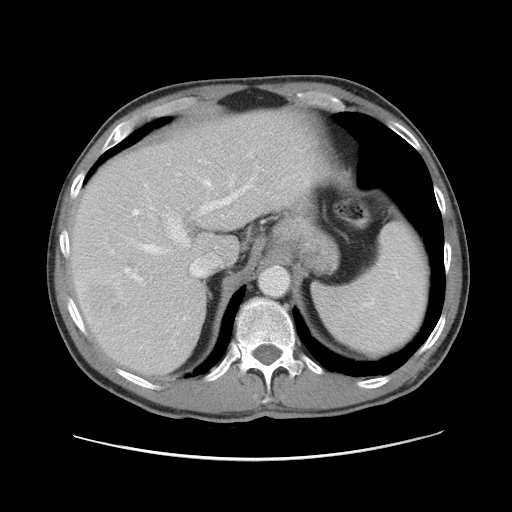
Image size 512x512 | CT

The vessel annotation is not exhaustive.
Liver tumor at (86, 285, 118, 313).
Principal 15 of 18 hepatic vessel regions at (133, 209, 139, 214), (124, 268, 129, 272), (148, 214, 151, 216), (167, 248, 170, 250), (141, 244, 164, 253), (215, 257, 220, 263), (177, 173, 180, 174), (201, 177, 255, 212), (145, 184, 147, 188), (167, 215, 188, 246), (131, 273, 144, 284), (256, 166, 258, 168), (230, 175, 234, 185), (111, 250, 113, 253), (203, 179, 210, 186).